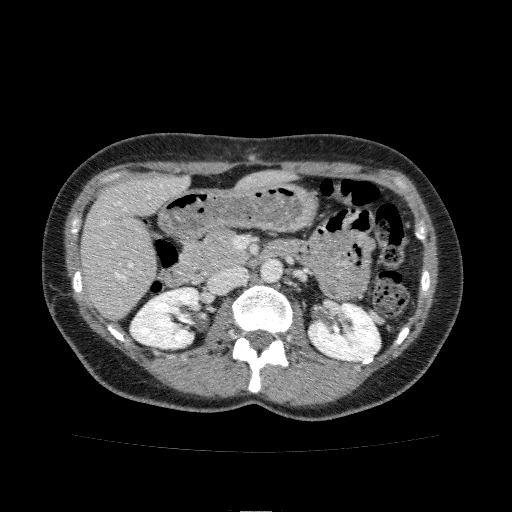 CT | Abdomen
{"liver": ["<bbox>81, 175, 189, 319</bbox>", "<bbox>235, 170, 296, 190</bbox>"], "kidney": ["<bbox>309, 303, 379, 360</bbox>", "<bbox>131, 288, 198, 348</bbox>"]}